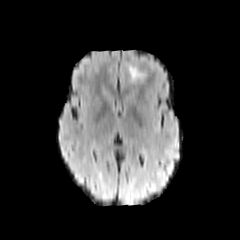
FLAIR MR image.
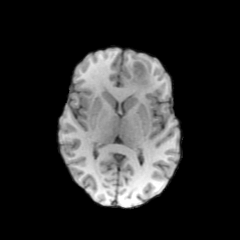
T1-weighted MR image of the same slice.
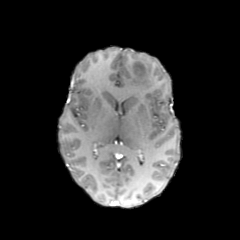
Post-contrast T1-weighted MR.
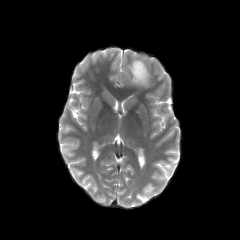
T2-weighted MRI of the same slice.
Head.
non-enhancing_tumor_core:
  - (x1=133, y1=62, x2=144, y2=77)
edema:
  - (x1=126, y1=60, x2=151, y2=86)